CT slice | Abdomen 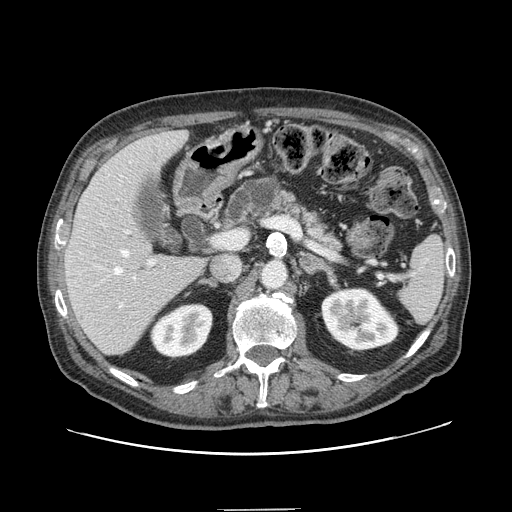

pancreas:
  - [x1=223, y1=175, x2=344, y2=253]